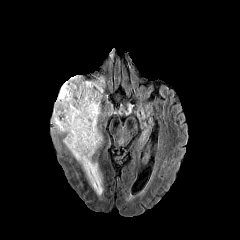
FLAIR magnetic resonance.
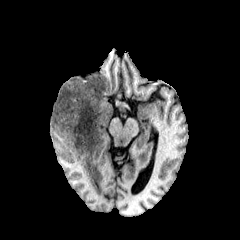
T1-weighted MR of the same slice.
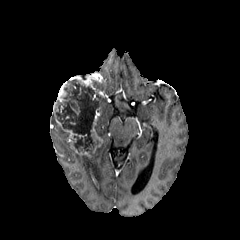
Post-contrast T1-weighted MR.
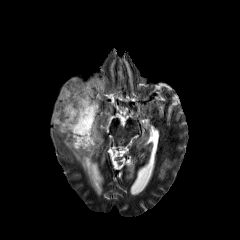
T2-weighted MR image.
{"edema": ["<bbox>63, 139, 102, 195</bbox>"], "enhancing_tumor": ["<bbox>69, 71, 102, 89</bbox>", "<bbox>90, 111, 101, 141</bbox>", "<bbox>63, 129, 80, 143</bbox>", "<bbox>57, 82, 66, 101</bbox>"], "non-enhancing_tumor_core": ["<bbox>50, 79, 105, 156</bbox>"]}